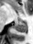 MR
Posterior hippocampus = (14, 22, 26, 32).